Slice index 420; CT image; Abdomen 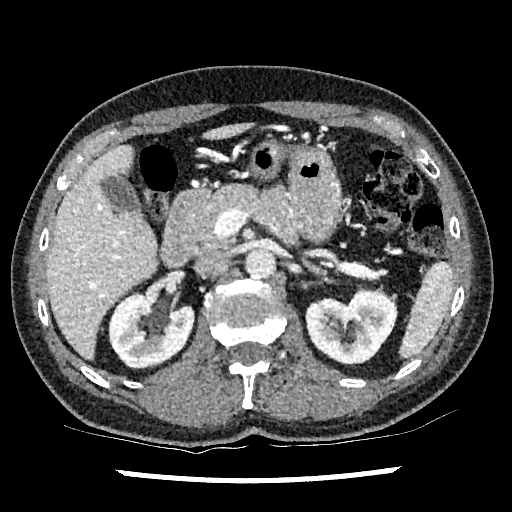 Annotated regions:
• liver: (47,146,158,359), (203,122,253,139)
• kidney: (110,292,193,366), (306,292,395,362)